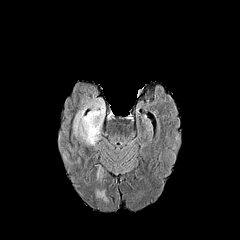
FLAIR MR image.
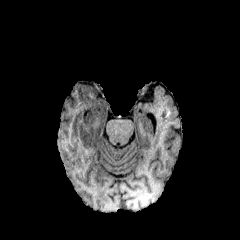
T1-weighted MRI.
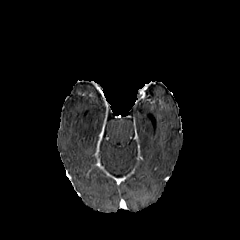
Same slice, post-contrast T1-weighted magnetic resonance.
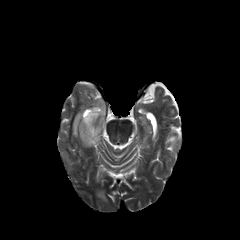
T2-weighted magnetic resonance.
Head, 240x240 px
Segmented structures:
* edema: l=74, t=100, r=105, b=145